FLAIR MR.
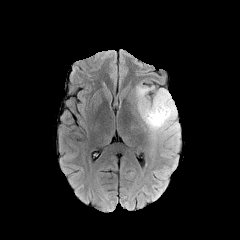
T1-weighted MR.
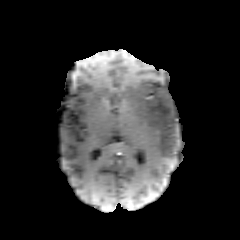
Post-contrast T1-weighted MRI.
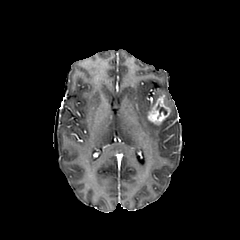
T2-weighted magnetic resonance.
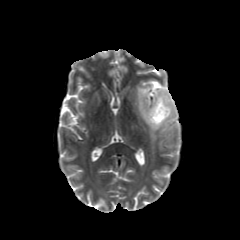
240x240 px; Head
The edema is bounded by region(135, 82, 180, 158). The non-enhancing tumor core is located at region(158, 106, 167, 114). The enhancing tumor appears at region(147, 94, 170, 125).